CT scan slice 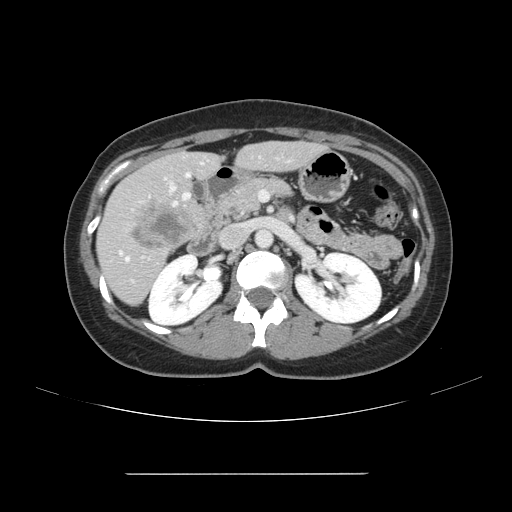

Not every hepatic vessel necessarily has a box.
<segmentation>
  <hepatic_vessel>l=186, t=173, r=189, b=176; l=170, t=184, r=175, b=190; l=119, t=251, r=122, b=254; l=173, t=202, r=176, b=205; l=201, t=162, r=203, b=164; l=126, t=257, r=129, b=260; l=183, t=193, r=189, b=198</hepatic_vessel>
  <liver_tumor>l=139, t=201, r=189, b=244; l=135, t=232, r=142, b=240</liver_tumor>
</segmentation>